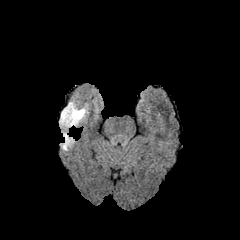
FLAIR MR image.
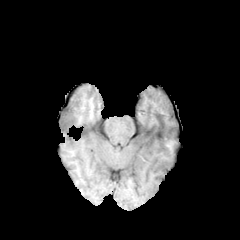
T1-weighted MR image.
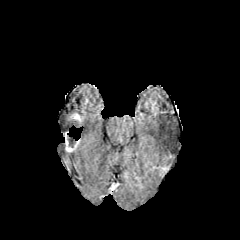
Same slice, post-contrast T1-weighted MRI.
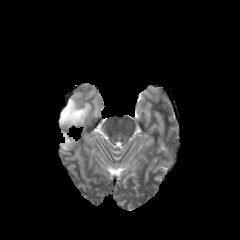
T2-weighted MR image.
Head.
Findings:
- enhancing tumor: l=65, t=132, r=79, b=151; l=67, t=114, r=82, b=121
- edema: l=59, t=107, r=80, b=129; l=69, t=98, r=89, b=121
- non-enhancing tumor core: l=62, t=102, r=80, b=125; l=67, t=135, r=76, b=147